Slice 57/155, Head, Field of view 240 mm wide, 1.00 mm slice spacing
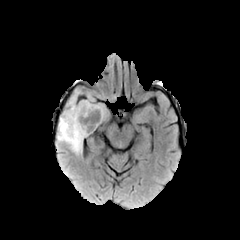
FLAIR magnetic resonance.
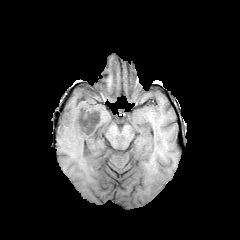
T1-weighted MRI of the same slice.
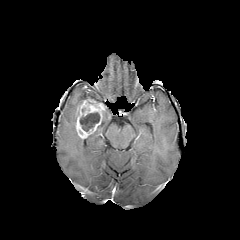
Same slice, post-contrast T1-weighted MRI.
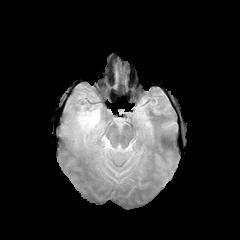
T2-weighted magnetic resonance.
Edema: bounding box region(58, 92, 94, 155).
Non-enhancing tumor core: bounding box region(79, 112, 101, 131).
Enhancing tumor: bounding box region(75, 100, 103, 138).